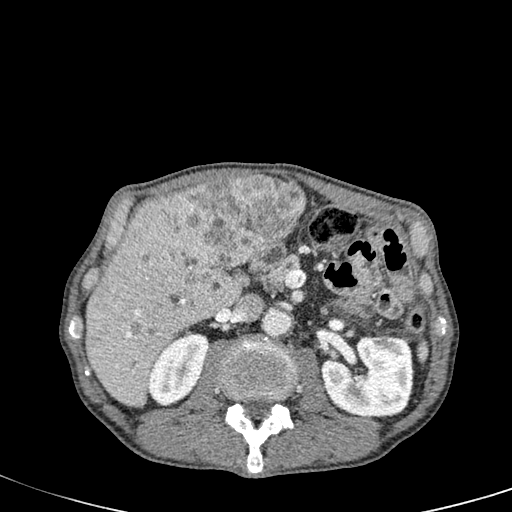
Computed tomography

Focal liver lesion: bounding box 186,272,207,283; 185,175,305,269.
Liver: bounding box 85,191,240,407.
Kidney: bounding box 148,335,207,404; 322,338,412,415.